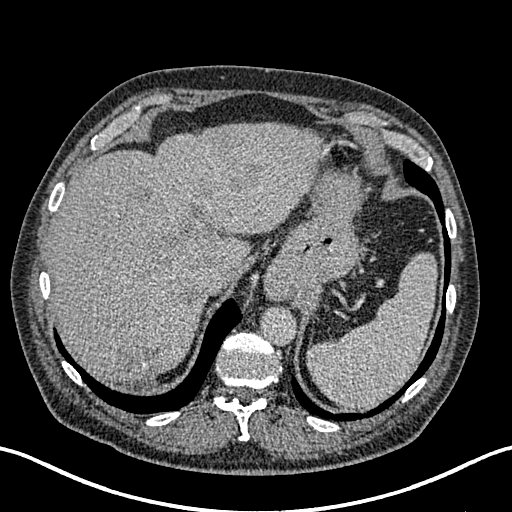

Liver. 512x512. CT image.

The liver lies within box=[48, 123, 322, 383]. 6 hepatic lesion regions are bounded by box=[228, 163, 260, 192]; box=[159, 278, 200, 306]; box=[142, 225, 213, 284]; box=[117, 344, 164, 376]; box=[200, 187, 213, 200]; box=[188, 204, 214, 229].